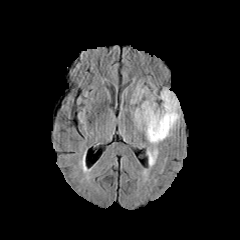
FLAIR MR.
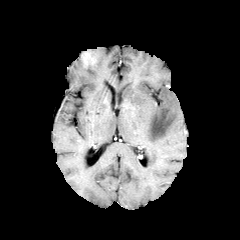
T1-weighted MR image.
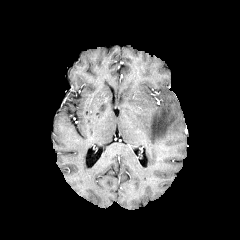
Post-contrast T1-weighted MR image of the same slice.
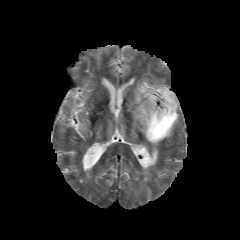
T2-weighted magnetic resonance of the same slice.
Brain
Edema = (135, 82, 180, 144).